320x320 px. Slice 54 of 120. Cardiac. MR image.

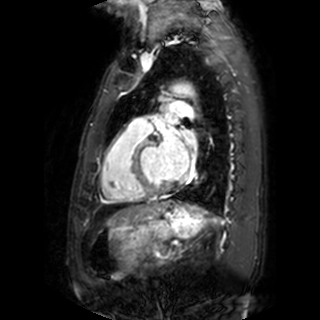

Left atrium — box(159, 130, 189, 178); box(183, 131, 194, 140); box(166, 115, 175, 123).